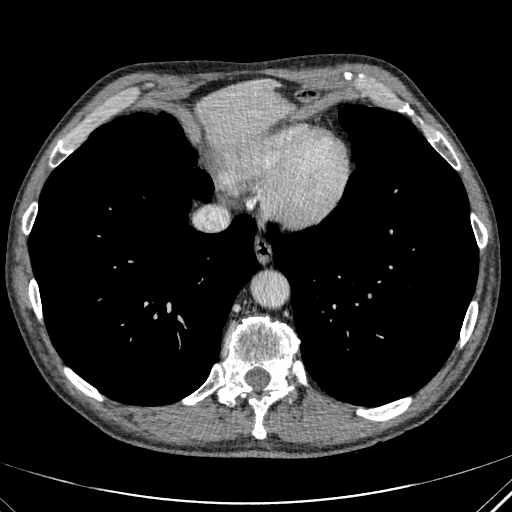
CT scan slice | 512x512

The liver is bounded by (left=196, top=79, right=294, bottom=152).